Abdomen | Slice 20/134 | CT image | 512x512 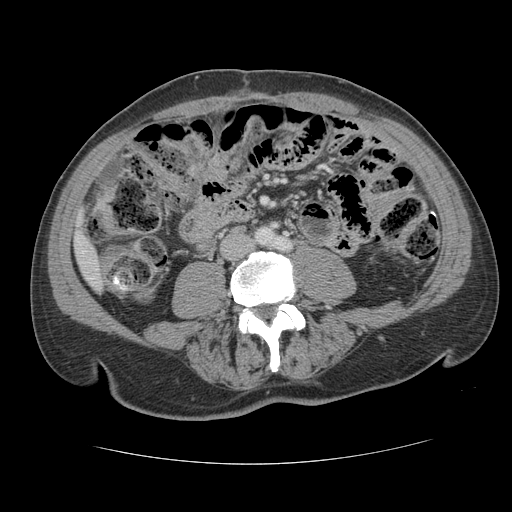

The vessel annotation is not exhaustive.
The hepatic vessel is bounded by (82,250,83,251).